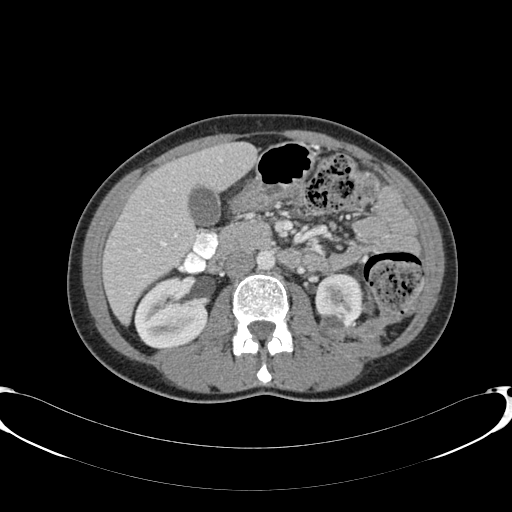
CT image

Kidney = [135, 278, 206, 347], [316, 275, 361, 331].
Liver = [103, 143, 255, 323].